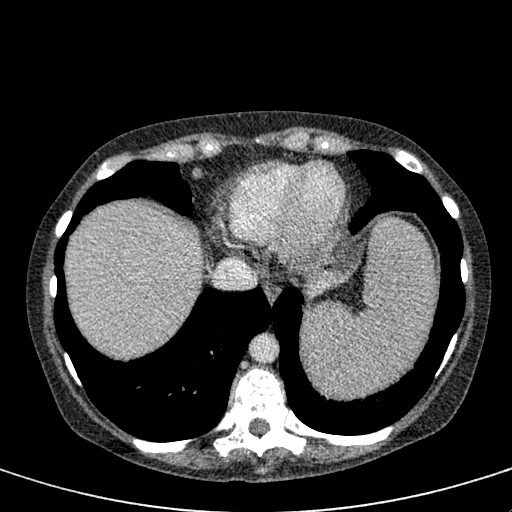

Computed tomography. <segmentation>
  <liver>65, 204, 202, 356; 308, 261, 357, 298</liver>
</segmentation>